Head, Slice 42 of 155
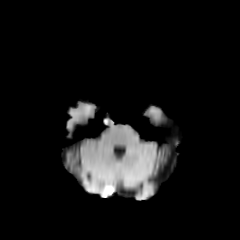
FLAIR MR.
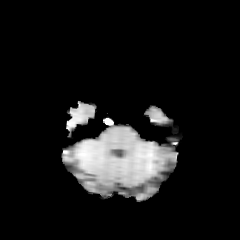
T1-weighted MR.
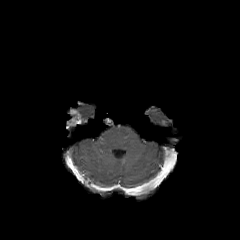
Post-contrast T1-weighted magnetic resonance.
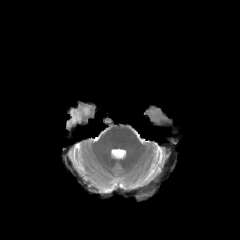
Same slice, T2-weighted magnetic resonance.
- enhancing tumor: bbox(66, 109, 81, 127)